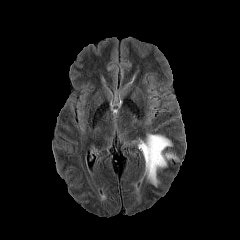
FLAIR magnetic resonance.
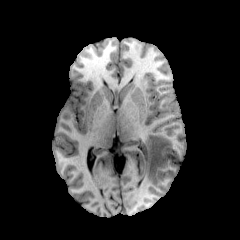
T1-weighted MRI of the same slice.
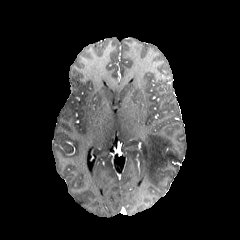
Post-contrast T1-weighted MR.
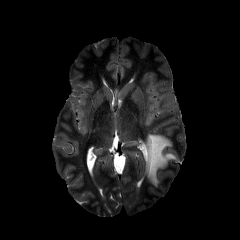
T2-weighted MR.
Brain.
The edema appears at rect(138, 134, 177, 187).